Abdomen, CT slice, Image width 440 mm
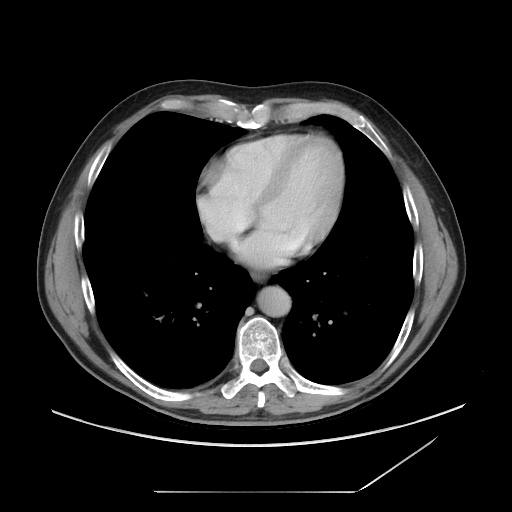

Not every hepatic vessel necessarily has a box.
The hepatic vessel is at (202,212,227,236).